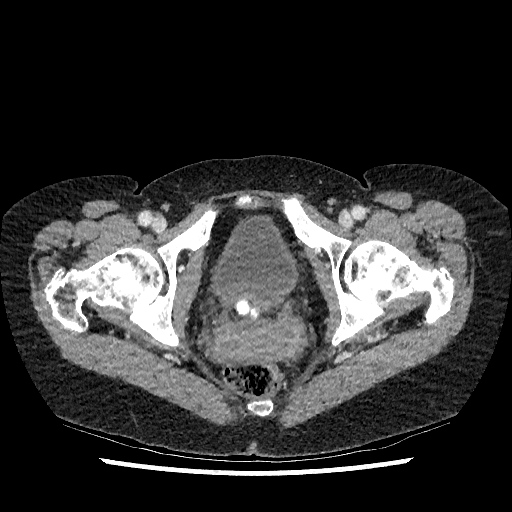 CT
urinary_bladder:
  - bbox(211, 213, 299, 297)